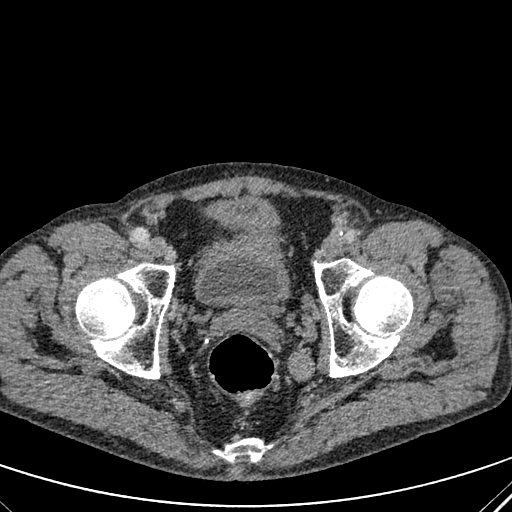

CT scan slice. 512x512 px.

2 urinary bladder regions are bounded by 244 209 258 217, 200 251 282 299.